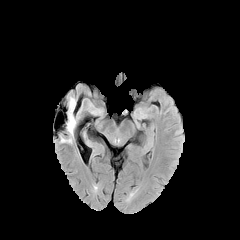
FLAIR MR image.
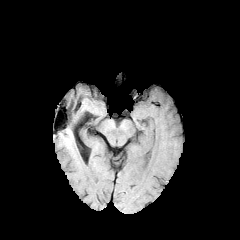
T1-weighted MR image.
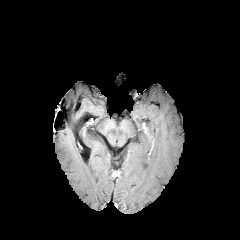
Post-contrast T1-weighted MRI.
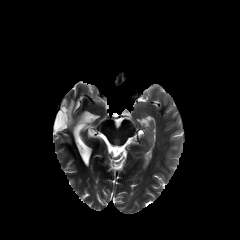
T2-weighted MR image.
Head.
Edema — [66, 98, 79, 134].